Thorax, CT image 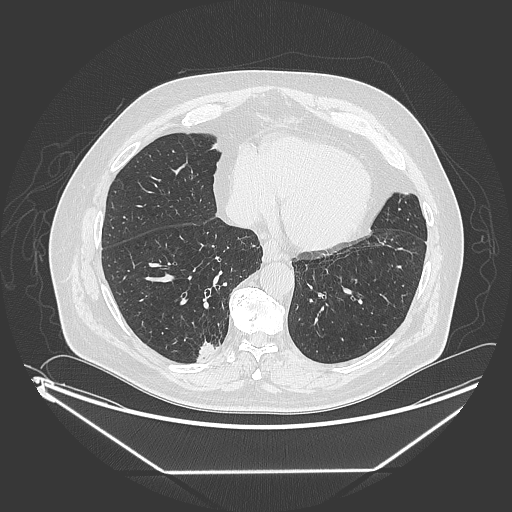
Findings:
- lung tumor: [196,342,220,362]